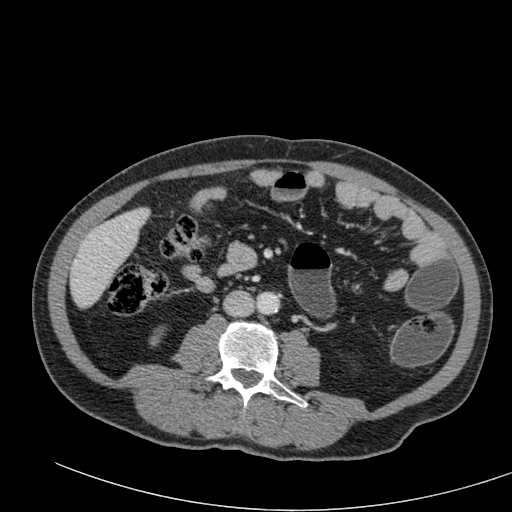

Abdomen, CT slice
The liver is located at x1=70 y1=208 x2=149 y2=306.